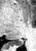
Image size 36x51. Hippocampus. MRI slice.
Posterior hippocampus: bounding box (x1=11, y1=39, x2=23, y2=45).